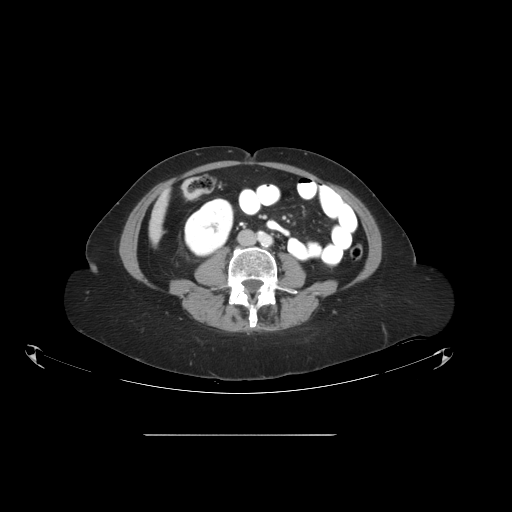

CT slice

{
  "colon_tumor": [
    "[181, 176, 210, 200]"
  ]
}